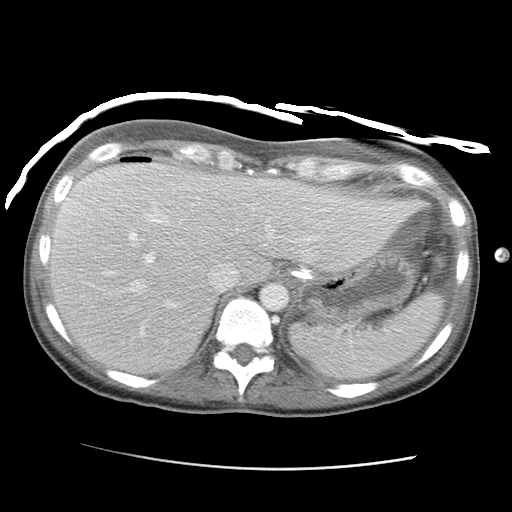 CT
Liver: region(48, 162, 428, 373).